FLAIR magnetic resonance.
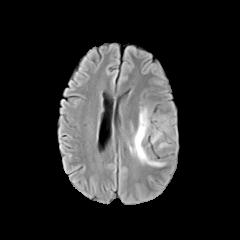
T1-weighted MRI.
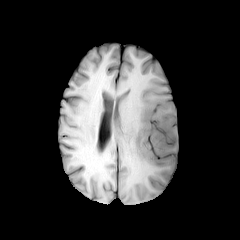
Post-contrast T1-weighted MRI.
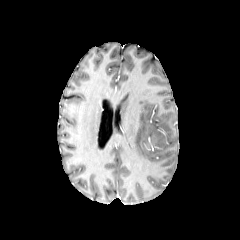
T2-weighted magnetic resonance.
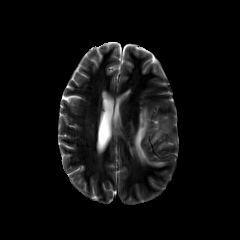
240x240 px. Head.
The edema lies within box=[127, 105, 176, 166].